240x240; Brain; Field of view 240 mm wide, 1.00 mm slice spacing
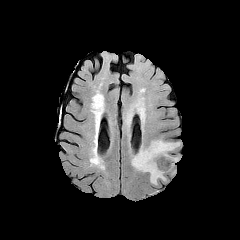
FLAIR MR image.
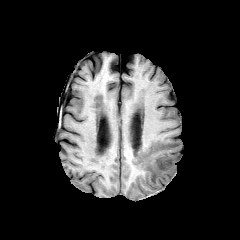
T1-weighted MR image.
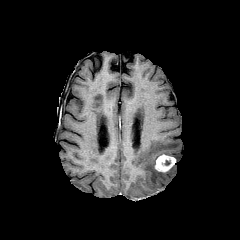
Same slice, post-contrast T1-weighted MRI.
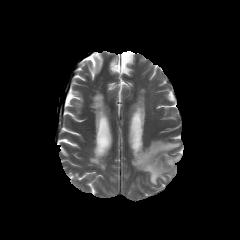
T2-weighted MR.
• enhancing tumor: 154, 154, 175, 173
• edema: 131, 140, 179, 184